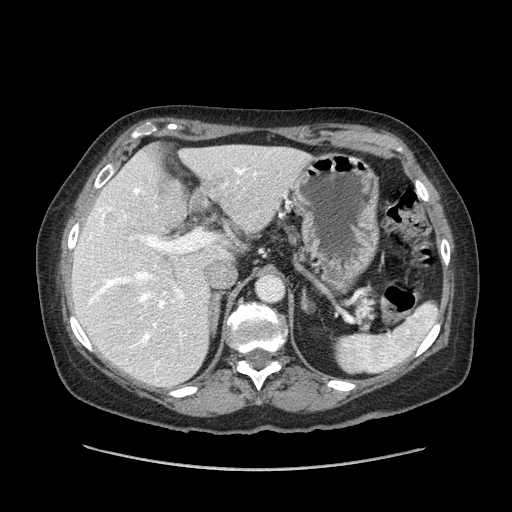
CT, 512x512 px
{
  "pancreas": [
    "region(282, 225, 298, 240)",
    "region(355, 297, 371, 327)",
    "region(328, 280, 339, 288)"
  ]
}